FLAIR magnetic resonance.
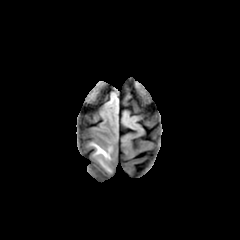
T1-weighted MR.
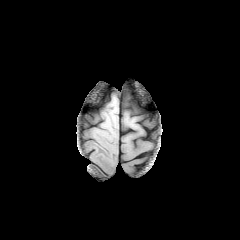
Post-contrast T1-weighted MR.
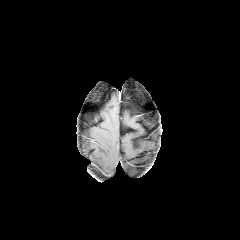
T2-weighted MR.
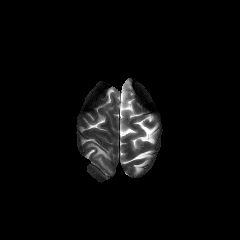
Brain
• edema: 91 143 111 171